FLAIR MR.
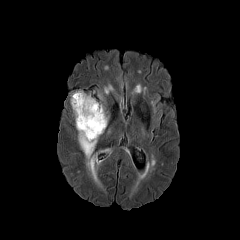
T1-weighted MR image.
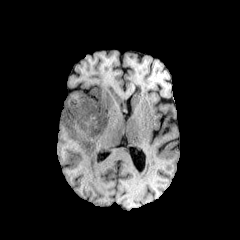
Post-contrast T1-weighted MR.
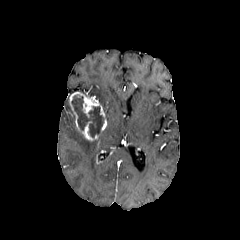
T2-weighted MRI.
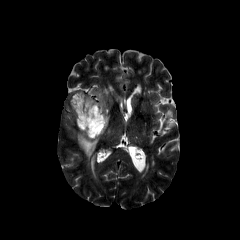
Edema at (77,132,98,159).
Non-enhancing tumor core at (72,96,106,137).
Enhancing tumor at (69,92,105,140).